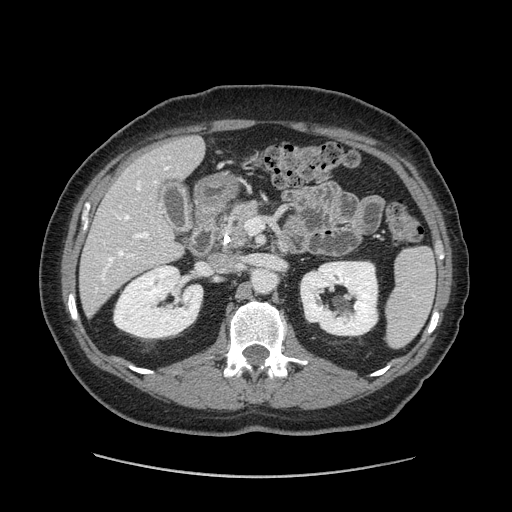
CT slice

Pancreas — [x1=286, y1=217, x2=299, y2=229], [x1=226, y1=202, x2=259, y2=247].